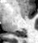
38x43. Magnetic resonance. Hippocampus. Posterior hippocampus: rect(15, 30, 25, 36).